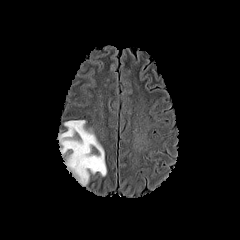
FLAIR magnetic resonance.
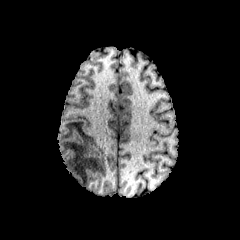
T1-weighted MRI.
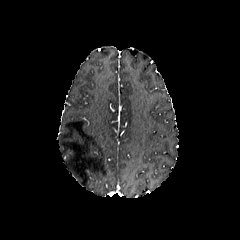
Same slice, post-contrast T1-weighted magnetic resonance.
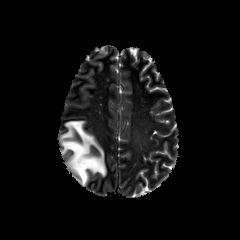
T2-weighted MRI of the same slice.
240x240 px. Brain.
The edema is bounded by 56,120,106,186.